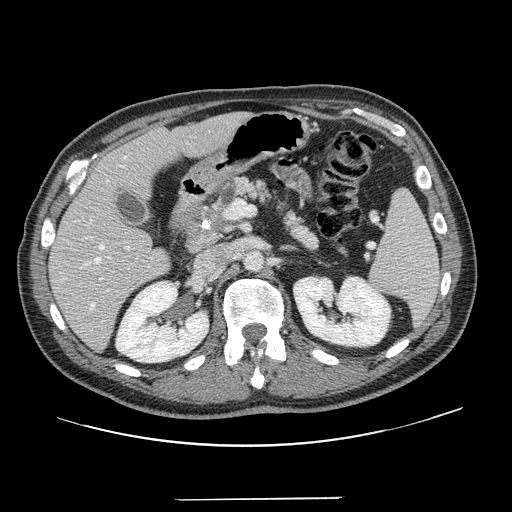

CT image

Pancreas at box(176, 175, 322, 255).